FLAIR MR image.
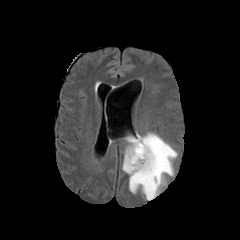
T1-weighted MR image.
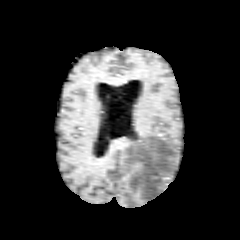
Post-contrast T1-weighted magnetic resonance.
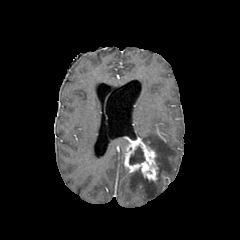
T2-weighted MR image.
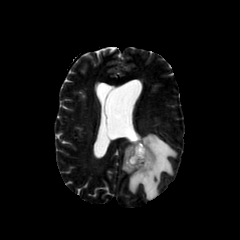
Image size 240x240
Annotated regions:
* edema: x1=122, y1=132, x2=177, y2=200
* enhancing tumor: x1=124, y1=136, x2=158, y2=182
* non-enhancing tumor core: x1=129, y1=147, x2=144, y2=164